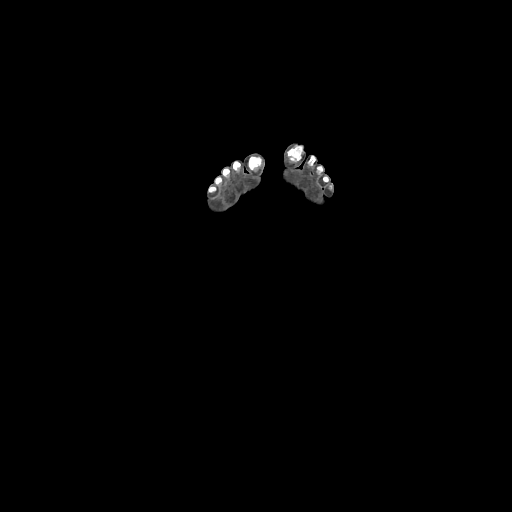
Computed tomography.
3 bone regions are bounded by [288,146,302,161], [249,156,261,169], [233,161,240,170].